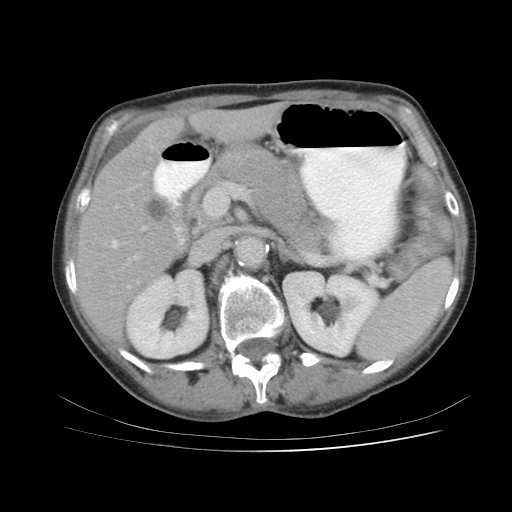

CT slice | Abdomen
The spleen is at 357:260:451:358.